Cardiac. Slice 79 of 120. MR image. 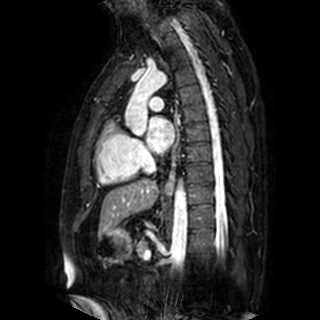 Segmented structures:
- left atrium: x1=147, y1=117, x2=173, y2=152